Liver; CT image; Slice 57 of 138; 512x512 px

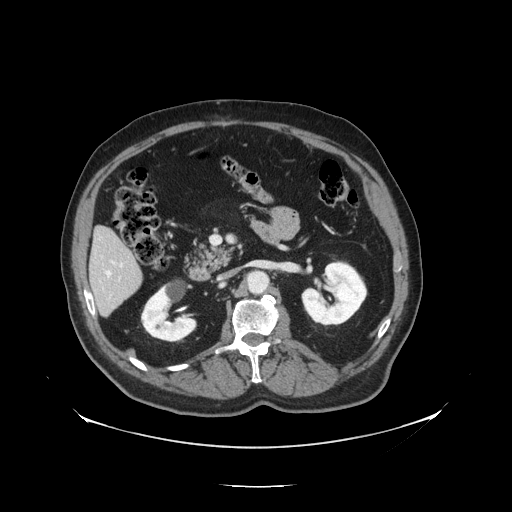

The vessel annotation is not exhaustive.
Findings:
- hepatic vessel: [x1=100, y1=238, x2=101, y2=239], [x1=103, y1=288, x2=104, y2=289], [x1=106, y1=271, x2=111, y2=277], [x1=119, y1=263, x2=122, y2=267], [x1=112, y1=261, x2=115, y2=264]